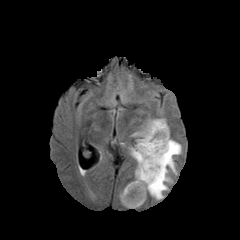
FLAIR MR.
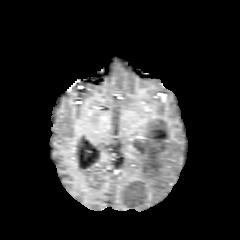
T1-weighted MRI.
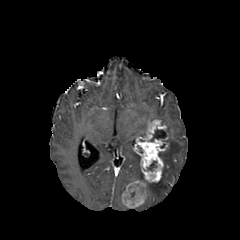
Post-contrast T1-weighted MR image.
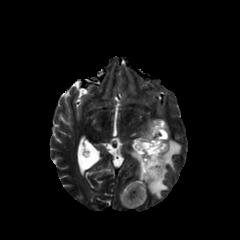
T2-weighted magnetic resonance of the same slice.
Head
Non-enhancing tumor core = box=[153, 130, 166, 138].
Enhancing tumor = box=[120, 120, 168, 207].
Edema = box=[130, 148, 142, 179]; box=[147, 127, 181, 199].